Brain. Field of view 240 mm wide, 1.00 mm slice spacing.
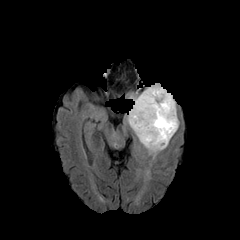
FLAIR MRI.
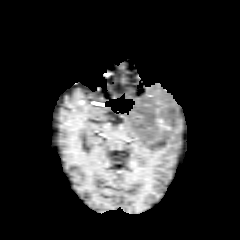
T1-weighted MRI.
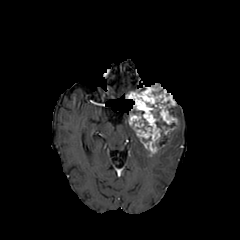
Post-contrast T1-weighted magnetic resonance of the same slice.
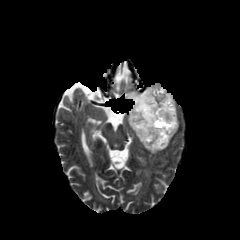
T2-weighted magnetic resonance.
Annotated regions:
• edema: (left=123, top=112, right=144, bottom=147), (left=145, top=119, right=179, bottom=159)
• enhancing tumor: (left=127, top=86, right=177, bottom=152)
• non-enhancing tumor core: (left=157, top=135, right=168, bottom=146), (left=165, top=106, right=175, bottom=115), (left=151, top=105, right=175, bottom=131)